CT image; 512x512

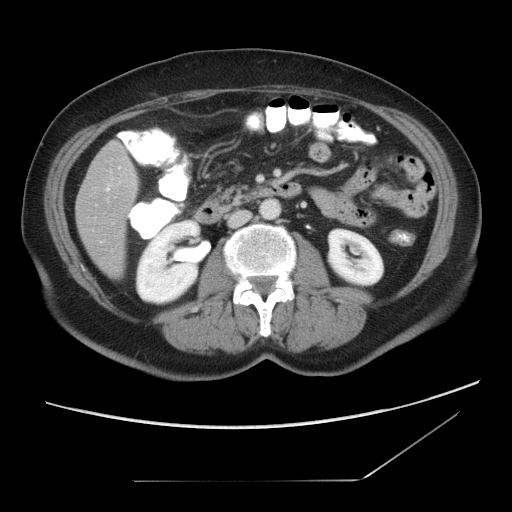
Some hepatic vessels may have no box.
Annotated regions:
* hepatic vessel: (106,188,108,190)